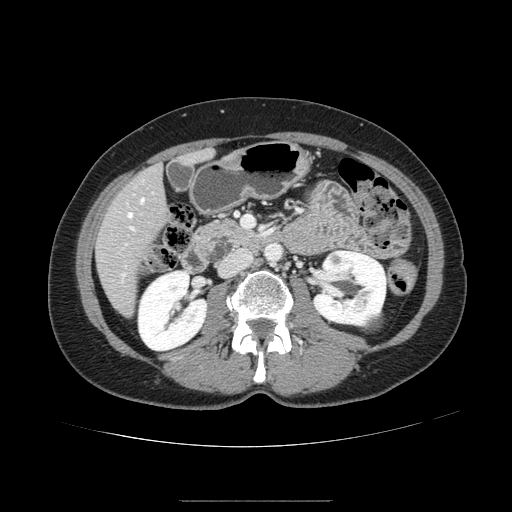 CT scan slice. Abdomen.

Pancreatic tumor: box(207, 236, 233, 262).
Pancreas: box(191, 219, 264, 260); box(207, 256, 228, 268).